Computed tomography 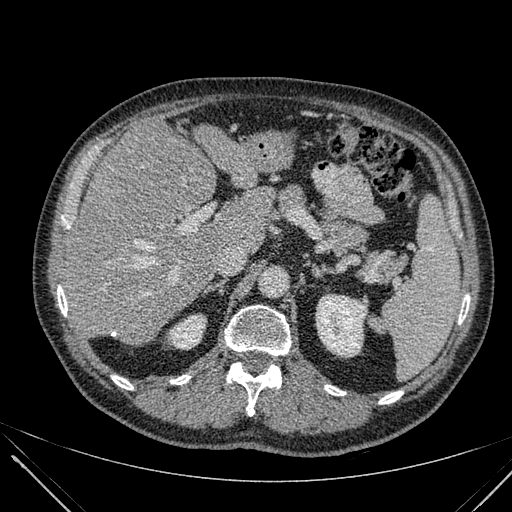 <segmentation>
  <kidney>170 315 205 348, 316 295 366 356</kidney>
  <liver>63 122 275 346, 193 124 272 187</liver>
</segmentation>